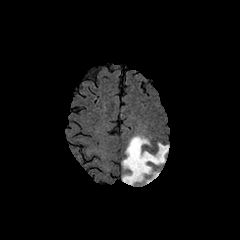
FLAIR MR.
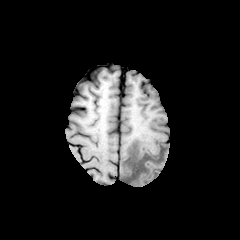
Same slice, T1-weighted MR image.
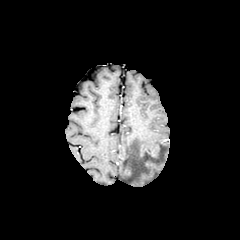
Post-contrast T1-weighted MR of the same slice.
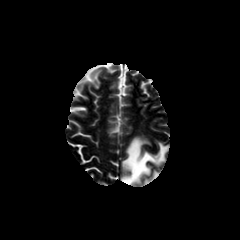
Same slice, T2-weighted MR.
Head.
* edema: <bbox>121, 136, 169, 185</bbox>